Computed tomography

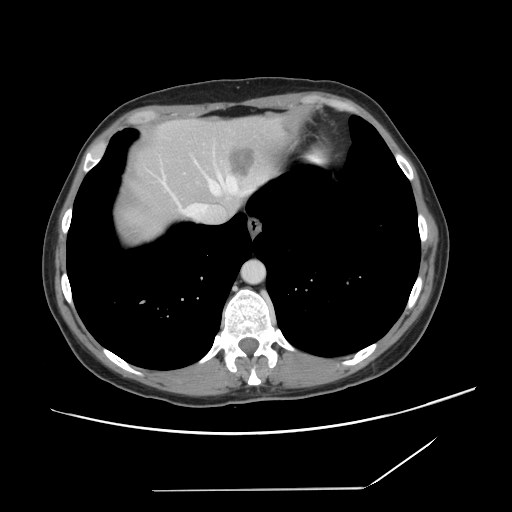

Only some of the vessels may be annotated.
5 hepatic vessel regions appear at x1=158 y1=172 x2=204 y2=214, x1=255 y1=178 x2=258 y2=184, x1=195 y1=162 x2=198 y2=165, x1=205 y1=171 x2=250 y2=198, x1=213 y1=149 x2=213 y2=154. The liver tumor is at x1=230 y1=149 x2=256 y2=177.